Slice index 57
FLAIR MR.
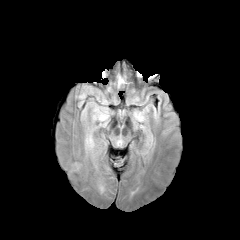
T1-weighted magnetic resonance.
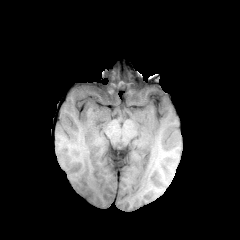
Post-contrast T1-weighted magnetic resonance.
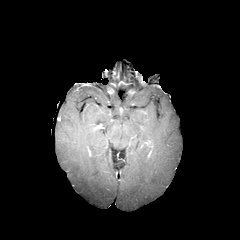
T2-weighted MR.
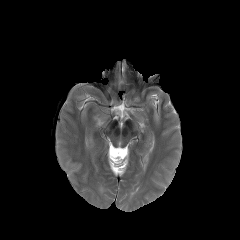
Edema — x1=117 y1=74 x2=128 y2=88.